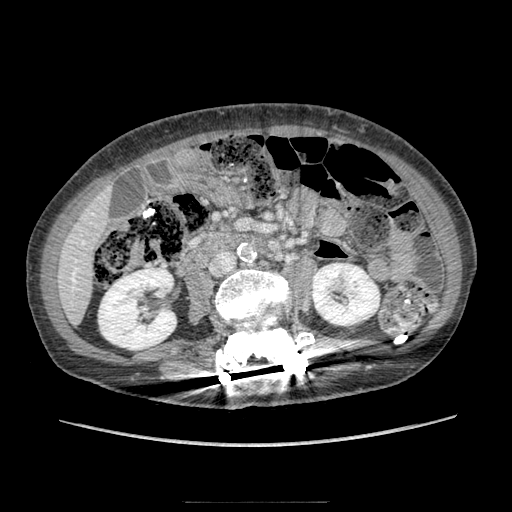

CT scan slice. Abdomen. Image size 512x512. • pancreas: bbox(200, 233, 238, 252)